CT scan slice. Image size 512x512.

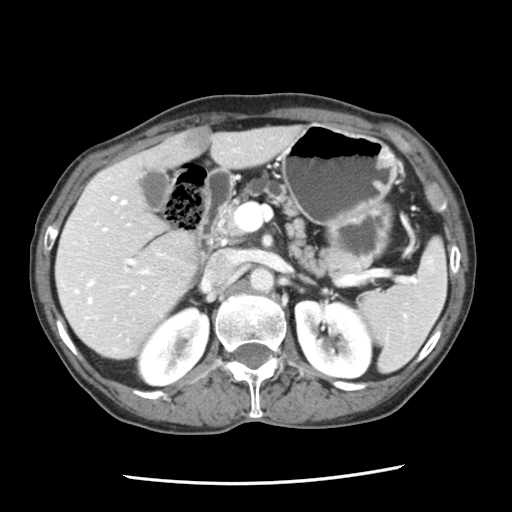 {"pancreas": ["bbox(209, 181, 326, 278)"]}